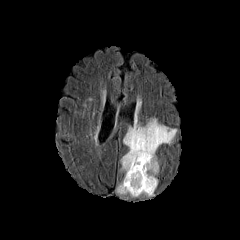
FLAIR MRI.
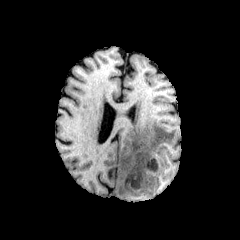
T1-weighted MRI.
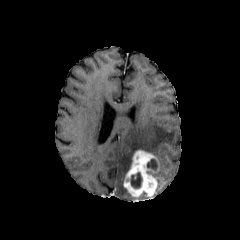
Same slice, post-contrast T1-weighted magnetic resonance.
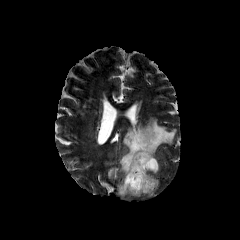
T2-weighted MR of the same slice.
Brain
{"edema": ["bbox=[116, 180, 130, 195]", "bbox=[121, 118, 176, 175]"], "non-enhancing_tumor_core": ["bbox=[147, 158, 157, 172]", "bbox=[130, 172, 142, 189]"], "enhancing_tumor": ["bbox=[123, 149, 159, 196]"]}